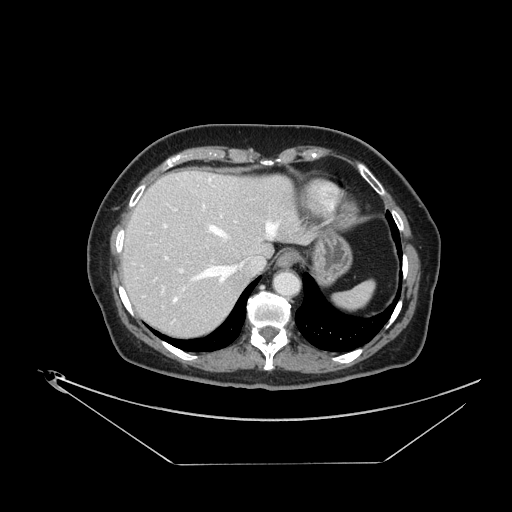
CT image | Liver | Image size 512x512
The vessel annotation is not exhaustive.
hepatic vessel: box=[207, 224, 229, 239]; box=[238, 256, 264, 271]; box=[163, 223, 167, 227]; box=[267, 221, 277, 234]; box=[162, 289, 163, 292]; box=[181, 287, 185, 291]; box=[191, 265, 234, 283]; box=[209, 177, 210, 179]; box=[203, 204, 204, 209]; box=[165, 256, 167, 259]; box=[179, 269, 183, 271]; box=[172, 296, 178, 302]